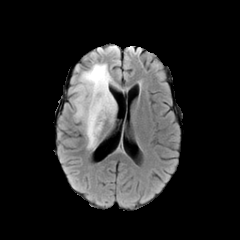
FLAIR MR.
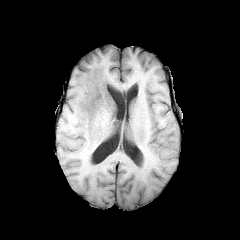
T1-weighted MRI.
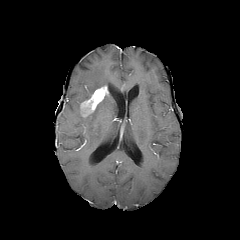
Same slice, post-contrast T1-weighted MR image.
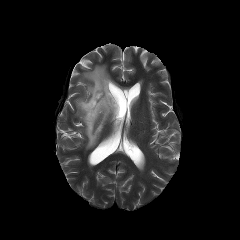
T2-weighted MR of the same slice.
The enhancing tumor is located at 80 85 108 116. The edema is at 74 64 118 148.